Prostate
T2-weighted magnetic resonance.
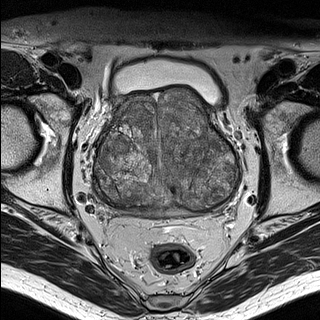
ADC magnetic resonance.
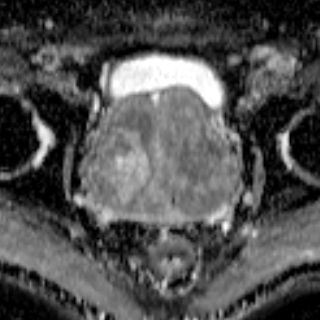
<segmentation>
  <prostate_transition_zone>(94, 89, 235, 212)</prostate_transition_zone>
  <prostate_peripheral_zone>(108, 206, 197, 215)</prostate_peripheral_zone>
</segmentation>